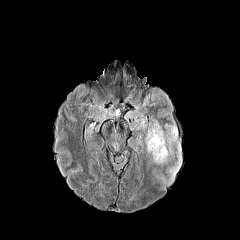
FLAIR MRI.
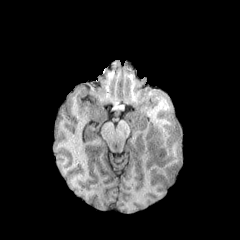
T1-weighted MR image.
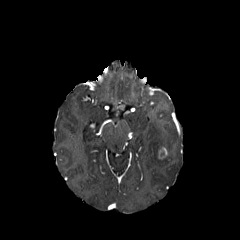
Post-contrast T1-weighted MRI.
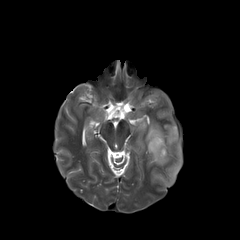
Same slice, T2-weighted magnetic resonance.
Head; Image size 240x240
Enhancing tumor: bounding box region(157, 147, 169, 160).
Edema: bounding box region(144, 120, 181, 177).